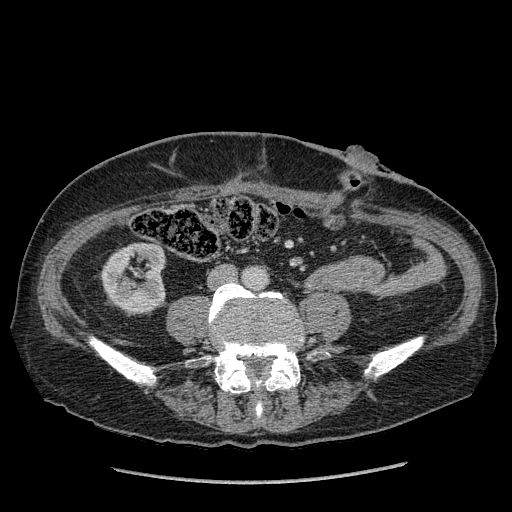
CT, Abdomen
kidney: left=102, top=243, right=164, bottom=313